CT image 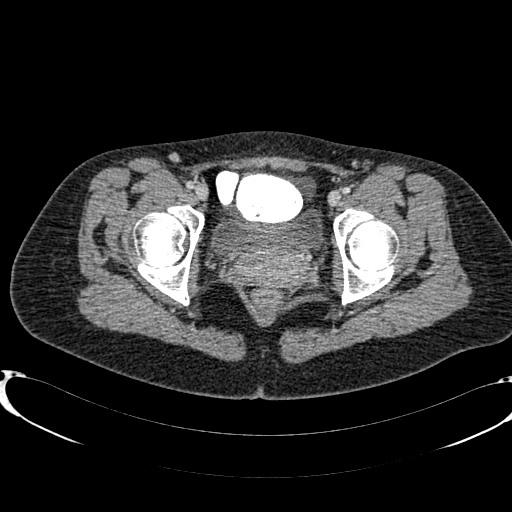
Annotated regions:
* urinary bladder: <box>212,205,318,253</box>